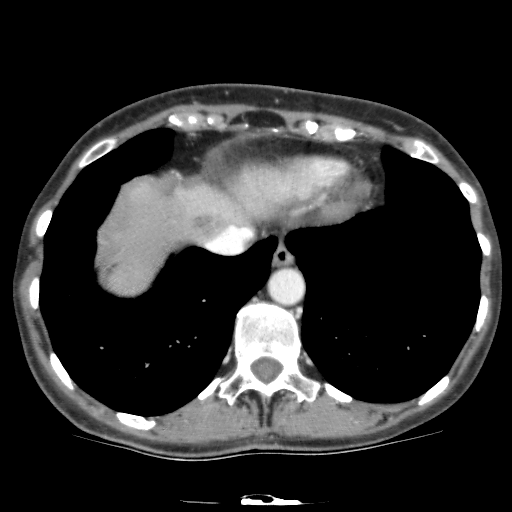

Liver, CT scan slice
Annotated regions:
- hepatic lesion: x1=191 y1=211 x2=228 y2=238
- liver: x1=100 y1=167 x2=293 y2=293